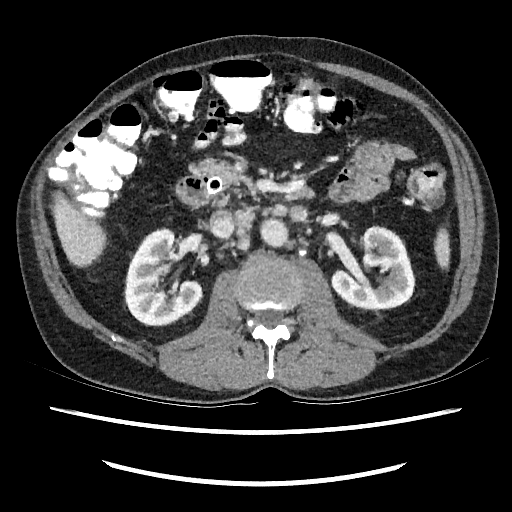

CT
{"kidney": [{"x1": 126, "y1": 230, "x2": 201, "y2": 324}, {"x1": 332, "y1": 228, "x2": 413, "y2": 308}], "liver": [{"x1": 55, "y1": 200, "x2": 103, "y2": 265}]}